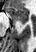 MRI slice. 36x52.

Anterior hippocampus: bounding box (7,6,28,21).
Posterior hippocampus: bounding box (20,22,25,25).